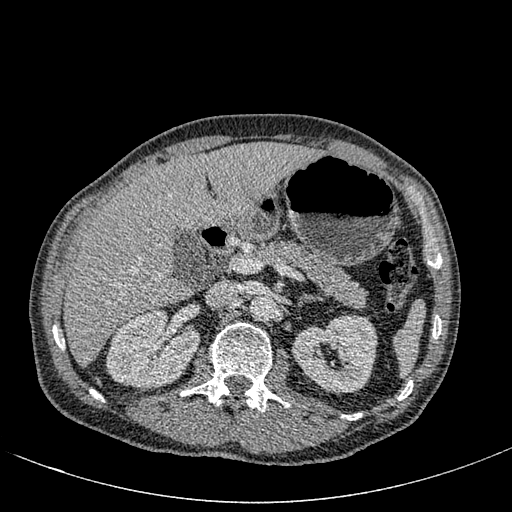
Liver | CT | 512x512
Liver: [64,142,325,366].
Kidney: [292,315,376,392], [106,310,199,387].